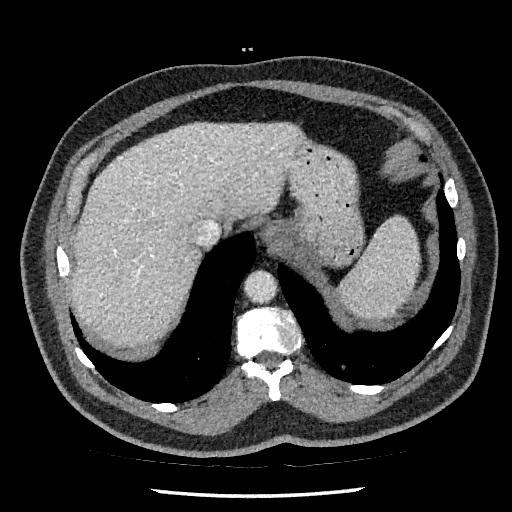
Image size 512x512, CT scan slice

The liver lies within x1=72, y1=124, x2=301, y2=347.